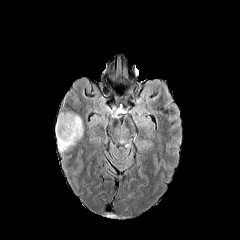
FLAIR MR.
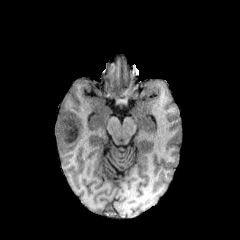
T1-weighted MR of the same slice.
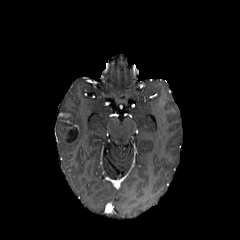
Post-contrast T1-weighted MR.
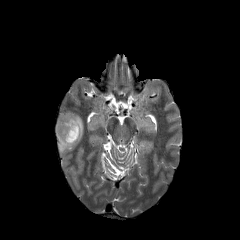
T2-weighted magnetic resonance of the same slice.
Brain.
Segmented structures:
* edema: region(73, 114, 83, 141); region(55, 119, 76, 154)
* non-enhancing tumor core: region(58, 114, 79, 142)